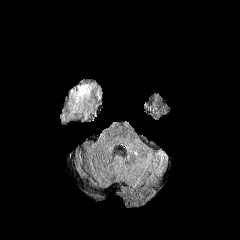
FLAIR MR image.
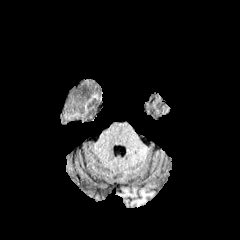
T1-weighted MRI of the same slice.
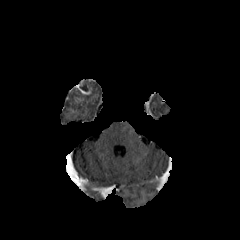
Post-contrast T1-weighted MRI.
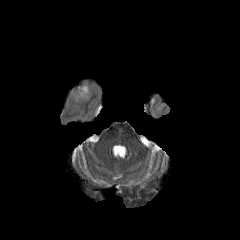
T2-weighted MRI of the same slice.
Non-enhancing tumor core: <bbox>60, 80, 102, 123</bbox>.
Enhancing tumor: <bbox>73, 80, 90, 94</bbox>.